CT image; 512x512 px

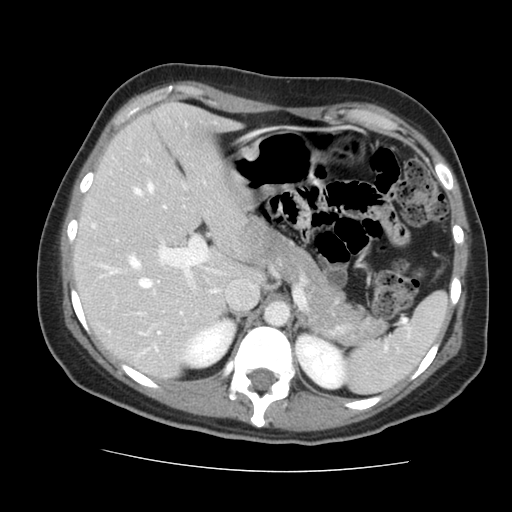

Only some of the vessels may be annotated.
Hepatic vessel at 159, 238, 206, 278; 139, 279, 150, 287; 141, 334, 146, 335; 153, 346, 156, 349; 157, 332, 159, 334; 108, 269, 116, 273; 130, 258, 138, 268.